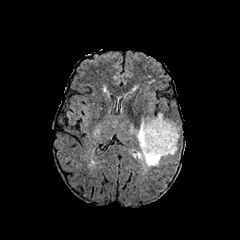
FLAIR MRI.
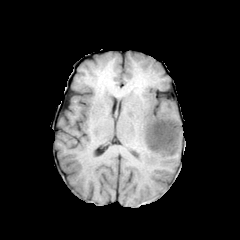
T1-weighted magnetic resonance of the same slice.
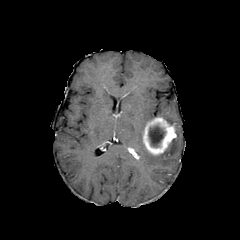
Same slice, post-contrast T1-weighted magnetic resonance.
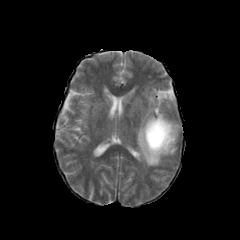
T2-weighted MRI of the same slice.
Brain.
The enhancing tumor lies within box=[141, 114, 179, 156]. The edema lies within box=[131, 115, 179, 167]. The non-enhancing tumor core is located at box=[149, 126, 163, 145].